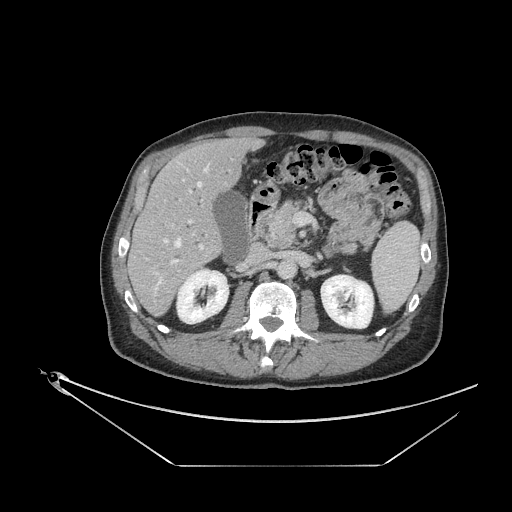 512x512; CT; Abdomen

pancreatic_tumor:
  - [278, 223, 293, 244]
pancreas:
  - [334, 243, 357, 255]
  - [265, 201, 309, 249]